FLAIR MRI.
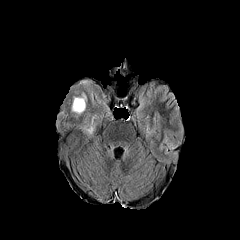
T1-weighted MR.
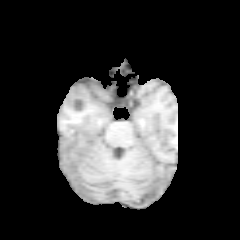
Post-contrast T1-weighted MRI.
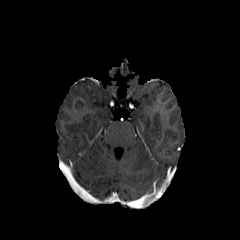
T2-weighted MR image.
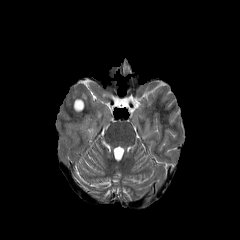
The edema appears at 72:93:86:114. The non-enhancing tumor core is located at 75:100:82:109.